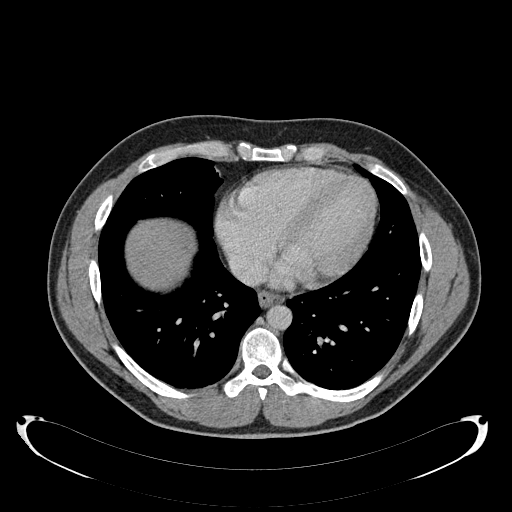 CT scan slice, Abdomen

* liver: 128, 221, 190, 286